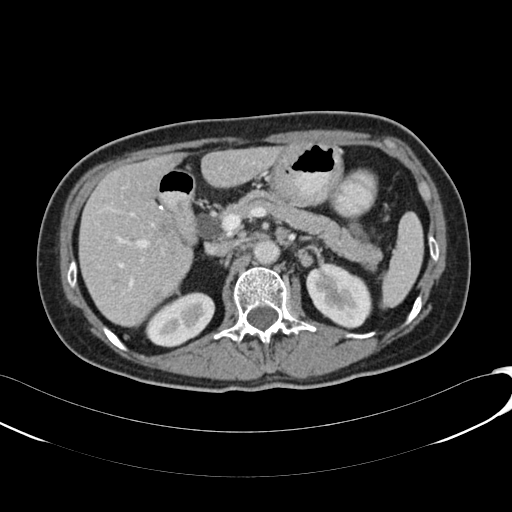
CT image | 512x512 px
2 liver regions appear at bbox(201, 147, 282, 187); bbox(79, 154, 190, 326). 2 focal liver lesion regions appear at bbox(159, 221, 172, 235); bbox(154, 292, 163, 301). 2 kidney regions are bounded by bbox(148, 294, 213, 345); bbox(307, 264, 369, 326).